CT slice, Thorax 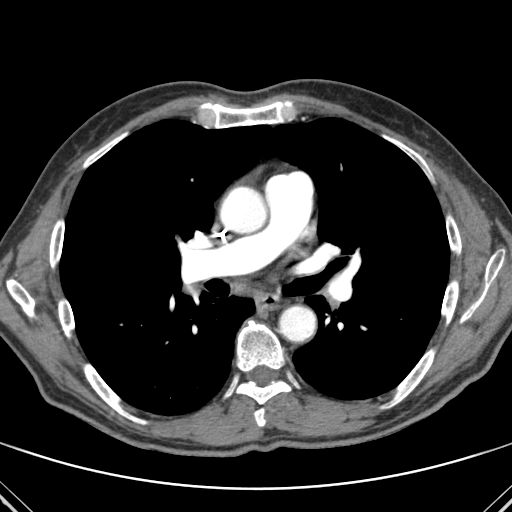 Lung = (60, 118, 449, 415).
Most prominent 15 of 17 bone regions = (83, 133, 126, 167), (441, 280, 458, 323), (201, 101, 291, 128), (84, 364, 146, 423), (49, 220, 64, 267), (237, 320, 284, 373), (446, 216, 461, 253), (254, 408, 265, 426), (460, 254, 503, 322), (187, 283, 197, 301), (384, 135, 427, 168), (391, 349, 434, 405), (6, 279, 35, 317), (225, 377, 290, 407), (58, 300, 74, 337).